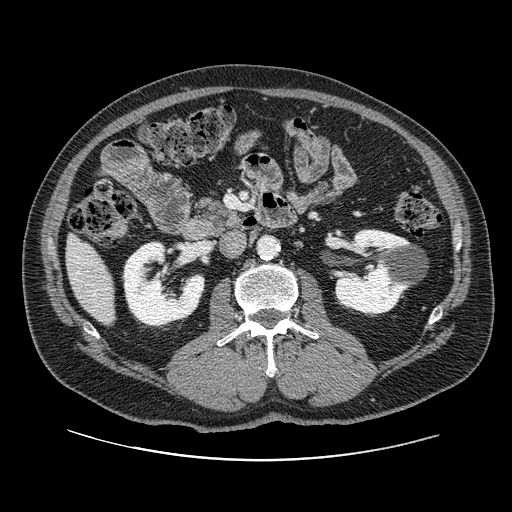 CT slice; 512x512

Pancreas at 193:196:231:228.